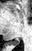

MRI | Hippocampus
Posterior hippocampus: 9:38:20:45.